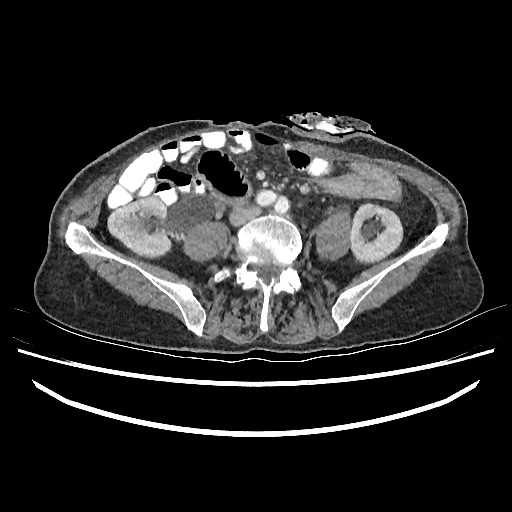
CT slice; 512x512
- kidney: [108,195,170,256], [350,204,402,261]